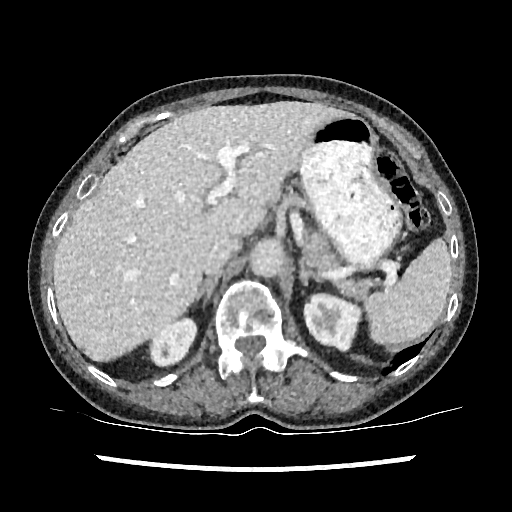 CT slice, 512x512 px
Kidney at left=152, top=320, right=195, bottom=364; left=305, top=297, right=358, bottom=348.
Liver at left=54, top=102, right=347, bottom=359.